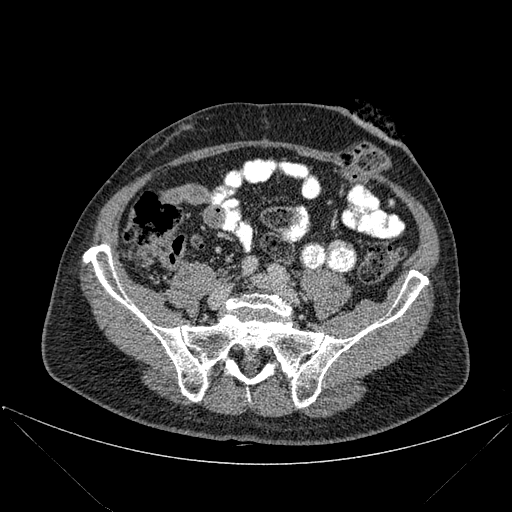

CT.

2 bone regions are located at (left=226, top=359, right=274, bottom=384), (left=83, top=244, right=428, bottom=407).